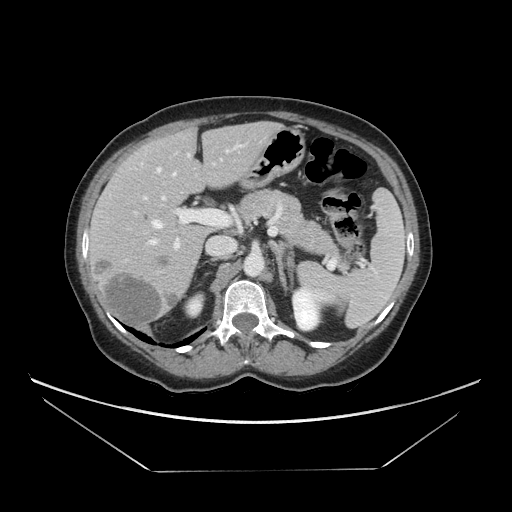
Abdomen; 512x512 px; CT image

Pancreas: bounding box 237,189,339,255.